Image width 391 mm, Computed tomography

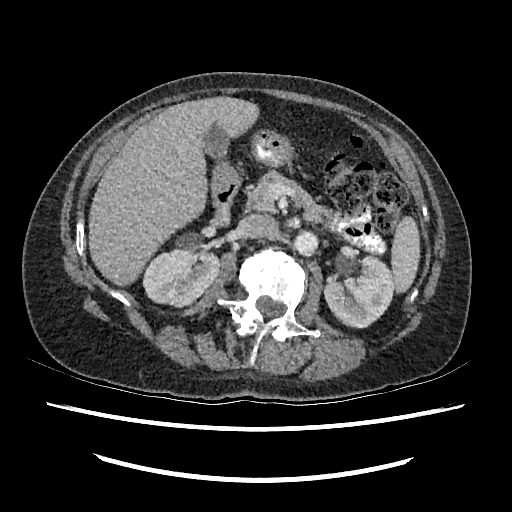 <segmentation>
  <kidney>(left=324, top=256, right=391, bottom=327), (left=143, top=250, right=219, bottom=306)</kidney>
  <liver>(left=89, top=97, right=259, bottom=285)</liver>
</segmentation>